Computed tomography | Image width 487 mm

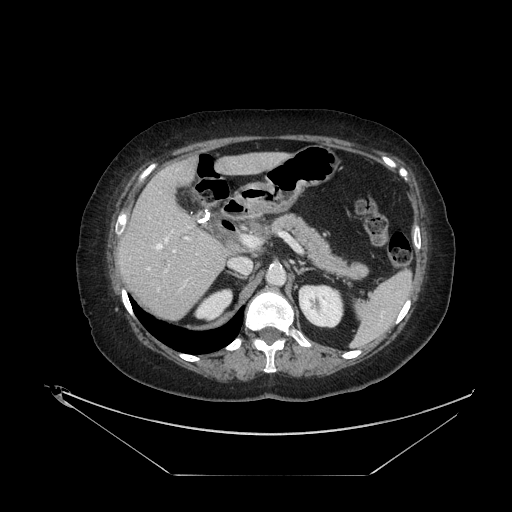 Annotated regions:
* pancreas: [x1=265, y1=215, x2=368, y2=280]